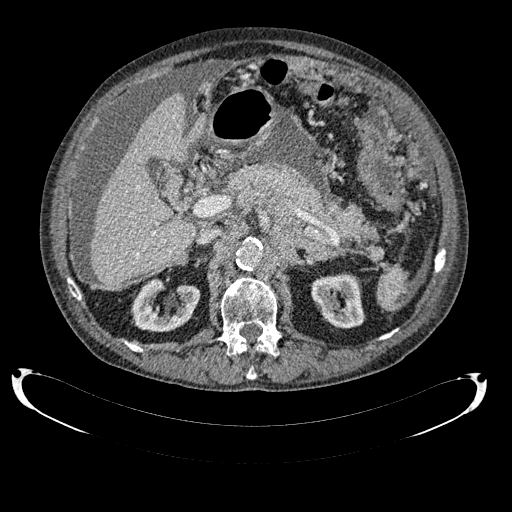 Computed tomography; 512x512

- liver: (left=91, top=94, right=195, bottom=288)
- kidney: (left=311, top=274, right=363, bottom=327), (left=132, top=279, right=199, bottom=331)